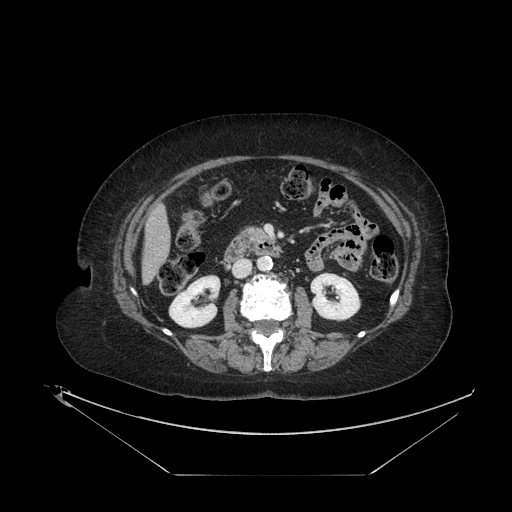 512x512. Computed tomography. Abdomen.
Pancreas: 246 226 270 243.